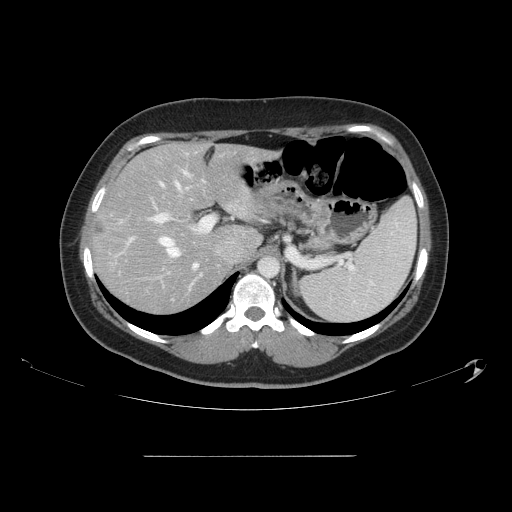

Abdomen; CT image
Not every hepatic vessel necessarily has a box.
liver_tumor:
  - rect(94, 221, 106, 236)
hepatic_vessel:
  - rect(193, 264, 197, 269)
  - rect(148, 214, 169, 222)
  - rect(200, 273, 201, 275)
  - rect(183, 171, 187, 174)
  - rect(129, 238, 131, 242)
  - rect(159, 237, 178, 256)
  - rect(159, 182, 162, 185)
  - rect(175, 181, 179, 186)